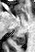

MR image
Posterior hippocampus: 9:34:24:46.